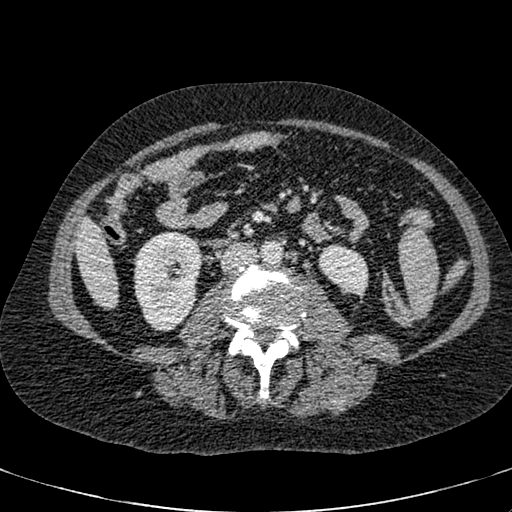 CT image

liver: box=[74, 218, 117, 308] | kidney: box=[135, 232, 201, 330]; box=[319, 246, 366, 294]